Slice index 76; 512x512 px; CT image

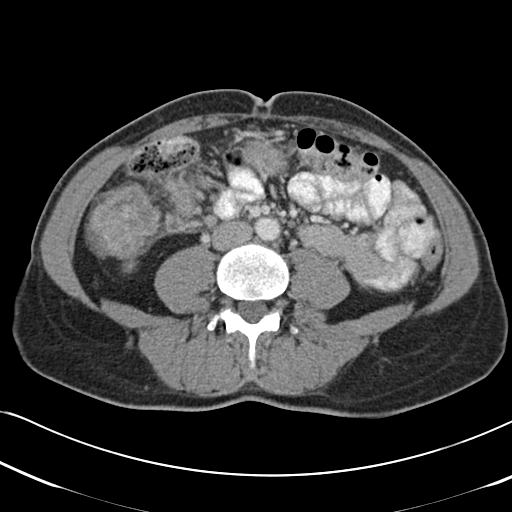 - colon tumor: {"x1": 165, "y1": 179, "x2": 194, "y2": 212}, {"x1": 86, "y1": 185, "x2": 161, "y2": 256}